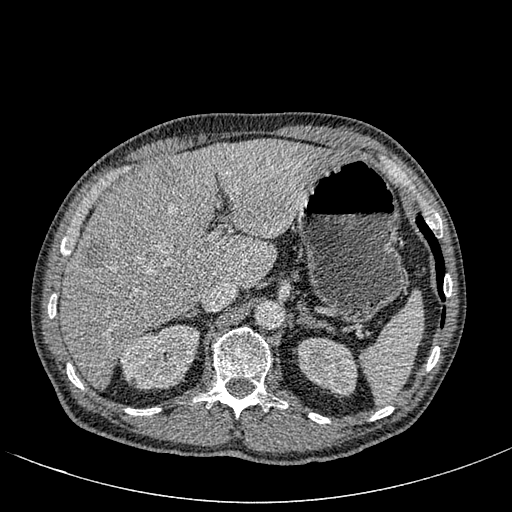 CT image
Findings:
• focal liver lesion: (left=83, top=239, right=106, bottom=268), (left=155, top=161, right=178, bottom=182), (left=213, top=144, right=227, bottom=158)
• kidney: (left=119, top=325, right=198, bottom=388), (left=297, top=338, right=356, bottom=394)
• liver: (left=60, top=139, right=352, bottom=389)